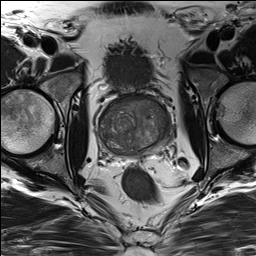
T2-weighted MRI.
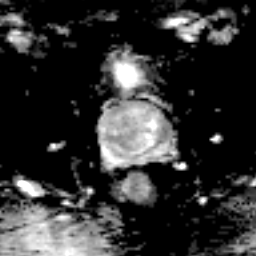
Same slice, ADC magnetic resonance.
prostate peripheral zone: box(101, 134, 167, 158) | prostate transition zone: box(101, 99, 167, 153)